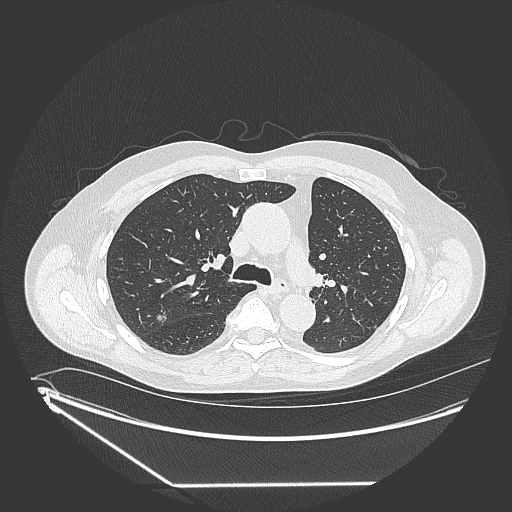
Thorax | Computed tomography
Annotated regions:
- lung tumor: (156, 313, 166, 322)